CT scan slice | 512x512
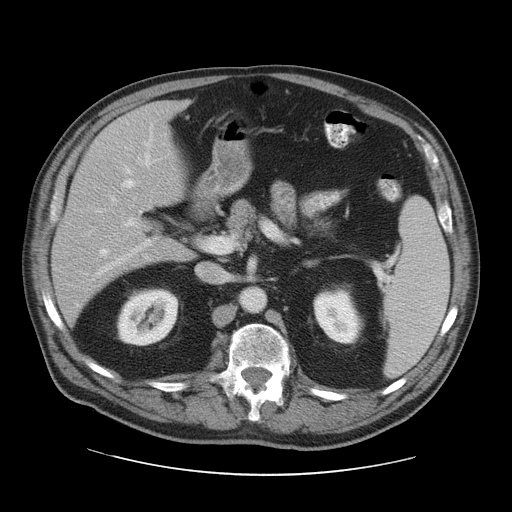 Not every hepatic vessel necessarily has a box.
10 hepatic vessel regions appear at region(113, 257, 125, 264); region(112, 198, 115, 200); region(136, 247, 140, 250); region(125, 168, 130, 172); region(144, 240, 150, 245); region(126, 219, 133, 225); region(122, 180, 133, 186); region(101, 249, 106, 254); region(97, 268, 109, 274); region(145, 153, 153, 165).